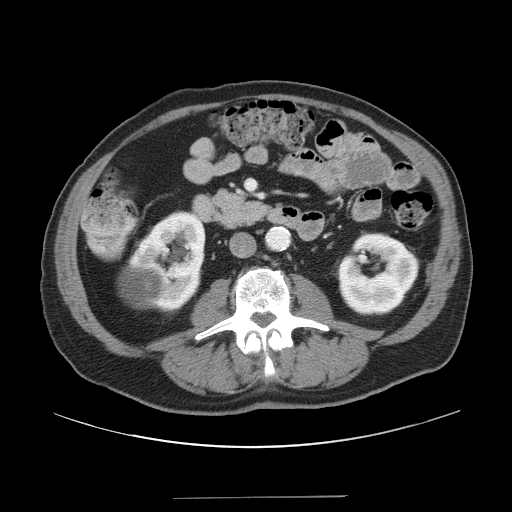 Abdomen, CT
The pancreas appears at (211, 188, 270, 229).